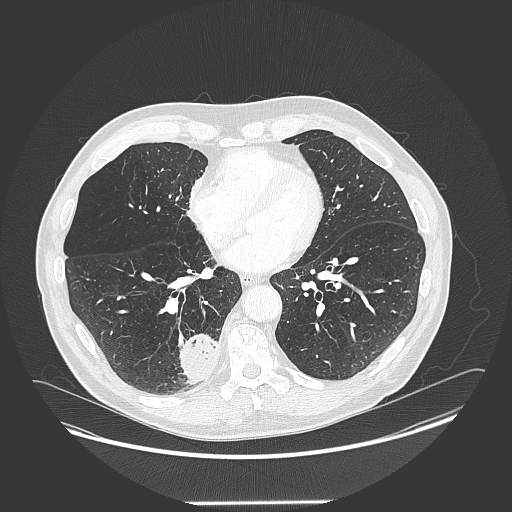 Lung. Computed tomography.

The lung tumor lies within [x1=180, y1=334, x2=219, y2=385].